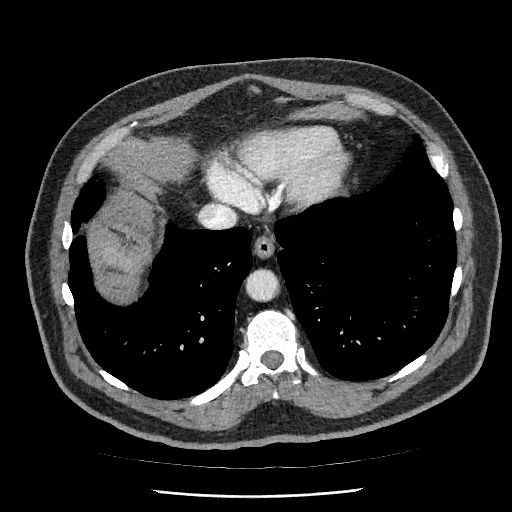

Image size 512x512; CT slice; Abdomen

The liver appears at bbox(103, 248, 136, 274).